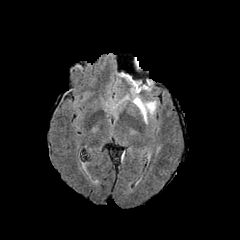
FLAIR MRI.
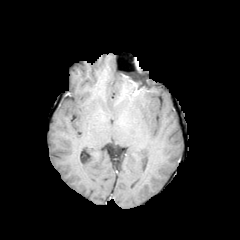
T1-weighted magnetic resonance.
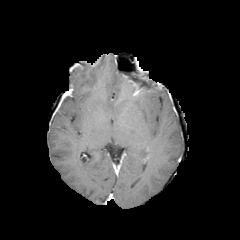
Same slice, post-contrast T1-weighted MR image.
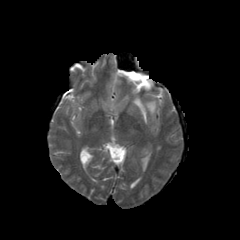
T2-weighted MR image.
Head.
- edema: x1=118 y1=73 x2=156 y2=123